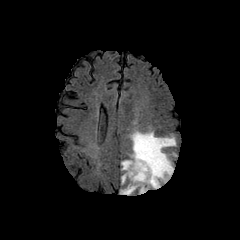
FLAIR MR.
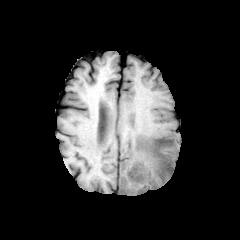
Same slice, T1-weighted MRI.
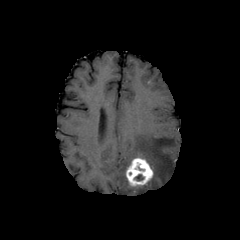
Post-contrast T1-weighted MR image.
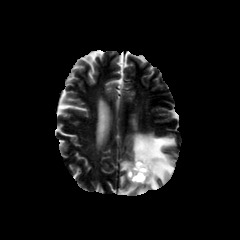
T2-weighted magnetic resonance.
Enhancing tumor — rect(125, 154, 154, 192).
Edema — rect(120, 159, 130, 170); rect(120, 174, 127, 185); rect(129, 130, 176, 194); rect(119, 185, 132, 194).